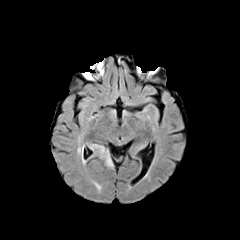
FLAIR MR.
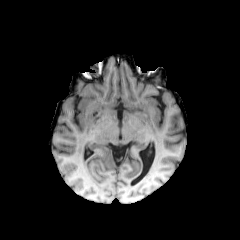
T1-weighted magnetic resonance of the same slice.
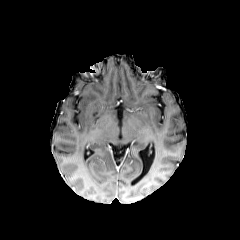
Post-contrast T1-weighted magnetic resonance.
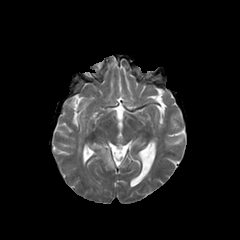
T2-weighted magnetic resonance of the same slice.
Image size 240x240; Head
{
  "edema": [
    "<bbox>89, 143, 113, 167</bbox>",
    "<bbox>77, 145, 85, 164</bbox>"
  ]
}